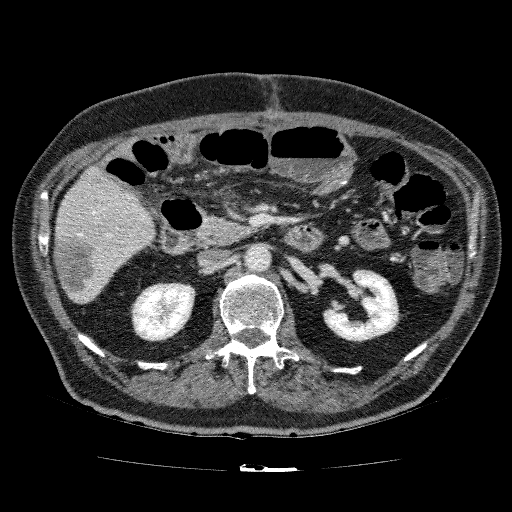

512x512. CT. Liver. <segmentation>
  <liver>box=[55, 163, 156, 303]</liver>
  <liver_lesion>box=[54, 233, 100, 294]</liver_lesion>
  <kidney>box=[132, 283, 194, 340]; box=[324, 270, 398, 341]</kidney>
</segmentation>